Brain; Image size 240x240; Image width 240 mm
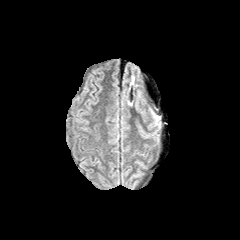
FLAIR magnetic resonance.
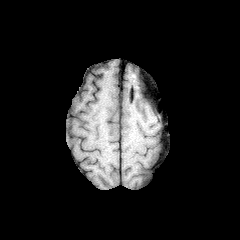
T1-weighted MR image of the same slice.
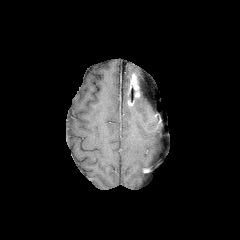
Post-contrast T1-weighted magnetic resonance.
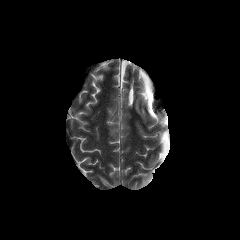
T2-weighted MR.
<segmentation>
  <enhancing_tumor>130:78:137:89</enhancing_tumor>
  <edema>128:87:138:104</edema>
</segmentation>